Field of view 33 mm wide, 1.00 mm slice spacing; Magnetic resonance
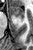
anterior_hippocampus:
  - box=[10, 6, 24, 18]